FLAIR MRI.
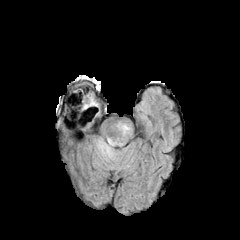
T1-weighted MRI.
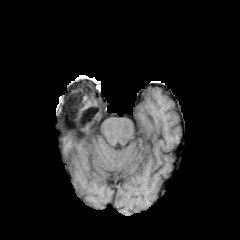
Post-contrast T1-weighted magnetic resonance.
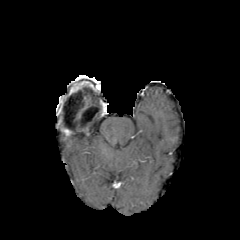
T2-weighted MRI.
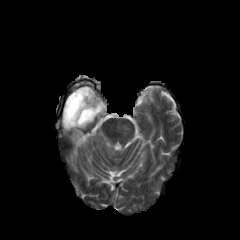
Head.
Annotated regions:
- edema: (88, 92, 94, 105)